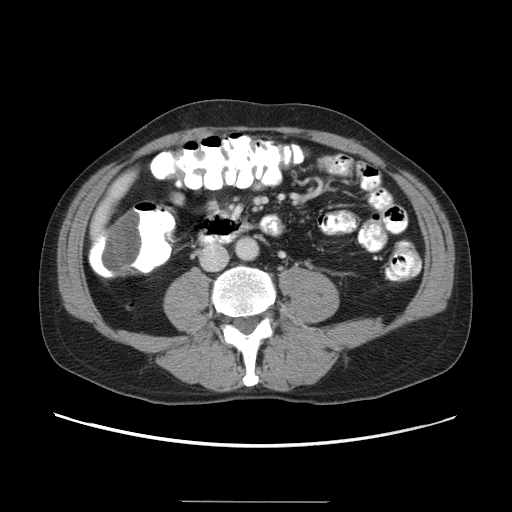 CT scan slice
Colon tumor: box(102, 211, 141, 274).